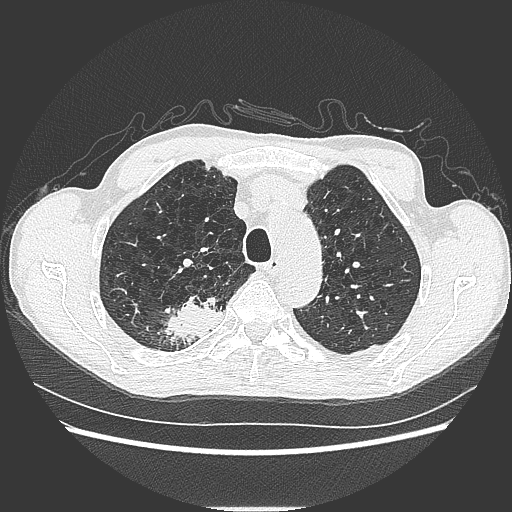
CT image

The lung tumor is bounded by [156, 294, 225, 349].